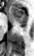 Medial temporal lobe; MRI slice
The posterior hippocampus is located at 18 23 26 27. The anterior hippocampus lies within 10 6 27 22.